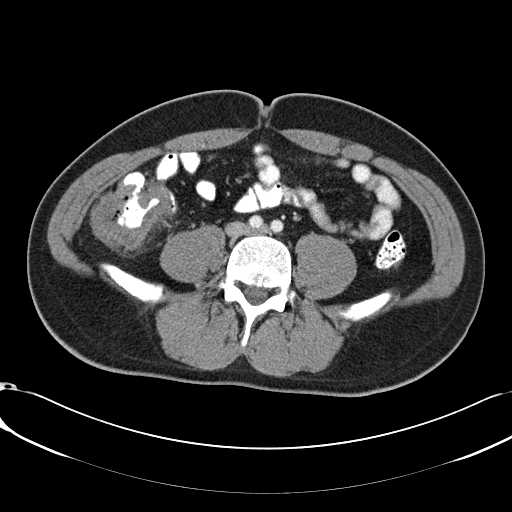
CT image | 512x512 px
The colon tumor is bounded by l=90, t=183, r=170, b=248.